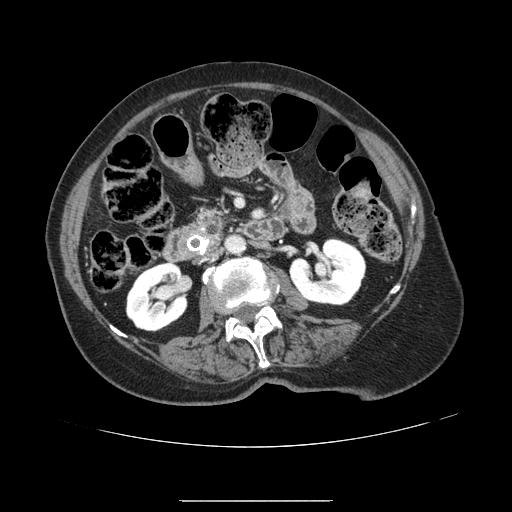

CT slice.

Findings:
* pancreas: <bbox>182, 207, 228, 257</bbox>